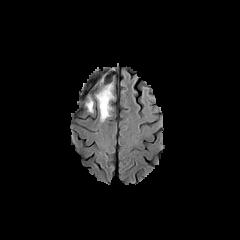
FLAIR magnetic resonance.
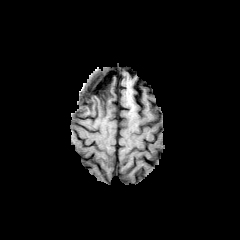
Same slice, T1-weighted MR.
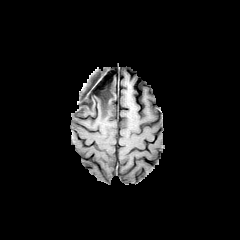
Same slice, post-contrast T1-weighted MRI.
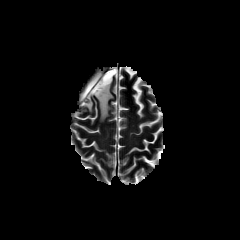
T2-weighted MR image of the same slice.
Edema at region(84, 81, 114, 122).
Non-enhancing tumor core at region(92, 78, 109, 95).